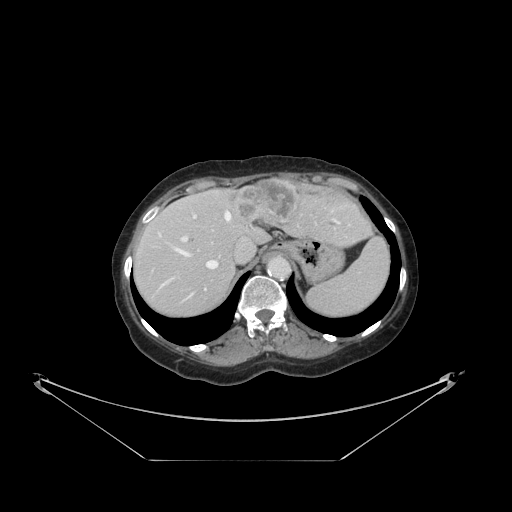

CT | 512x512
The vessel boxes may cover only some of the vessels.
Findings:
• liver tumor: [x1=229, y1=180, x2=299, y2=227]
• hepatic vessel: [x1=224, y1=211, x2=231, y2=221], [x1=235, y1=244, x2=253, y2=261], [x1=158, y1=233, x2=161, y2=237], [x1=193, y1=213, x2=195, y2=217], [x1=206, y1=260, x2=217, y2=268], [x1=181, y1=236, x2=187, y2=241], [x1=169, y1=245, x2=190, y2=256], [x1=159, y1=281, x2=168, y2=288]